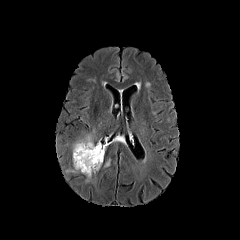
FLAIR MR.
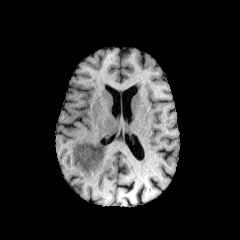
T1-weighted MR of the same slice.
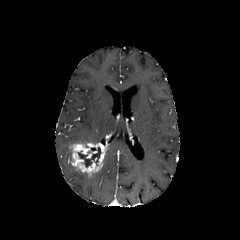
Post-contrast T1-weighted MRI of the same slice.
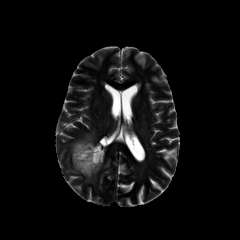
T2-weighted magnetic resonance of the same slice.
Head.
Enhancing tumor: bounding box region(72, 142, 108, 174).
Edema: bounding box region(66, 164, 92, 182); region(69, 131, 94, 153).
Non-enhancing tumor core: bounding box region(78, 147, 101, 168).